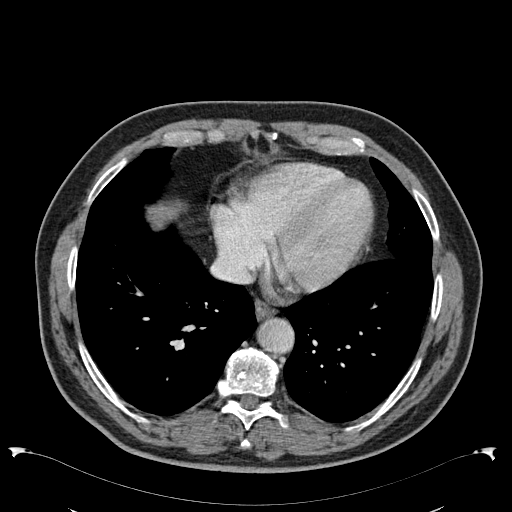
CT scan slice | Image size 512x512
Liver = left=149, top=207, right=167, bottom=226.